512x512 | CT slice | Slice index 309 | Abdomen 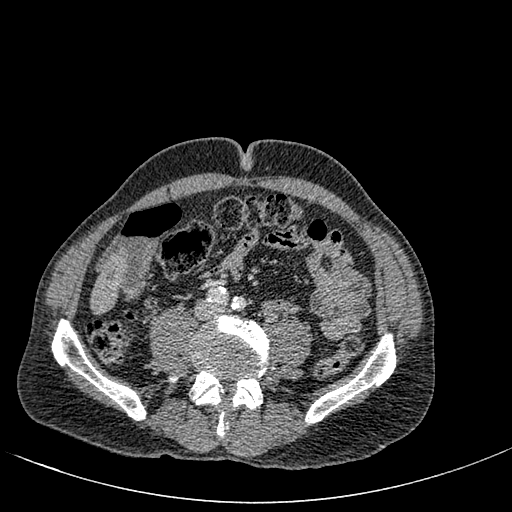 Liver — 91:252:126:312.